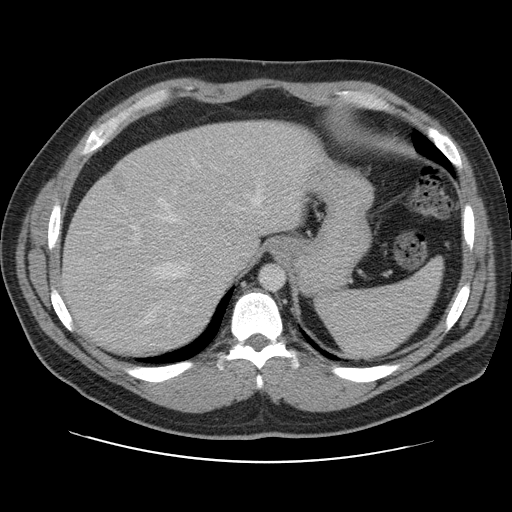
Liver; CT
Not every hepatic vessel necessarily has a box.
The principal 15 hepatic vessel regions (of 17) appear at (187,170,188,172), (235,220,238,222), (138,310,155,325), (210,164,217,170), (189,288,193,290), (191,157,199,167), (132,233,140,242), (171,185,176,193), (187,175,189,179), (258,190,261,193), (154,263,189,278), (131,226,137,229), (251,195,264,204), (167,262,171,265), (247,195,248,197).